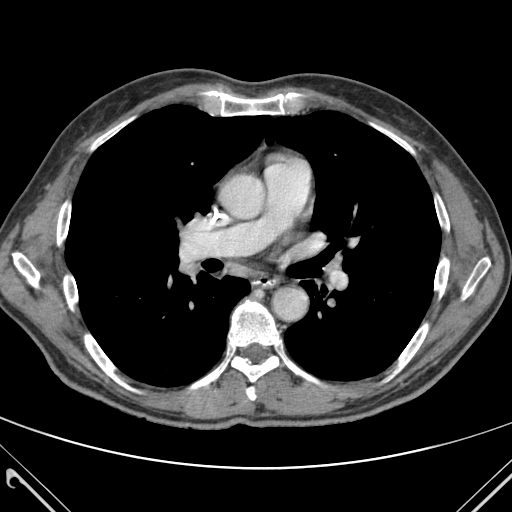 CT, Chest

bone: box(246, 387, 255, 399); box(204, 91, 301, 115); box(85, 335, 133, 390); box(191, 300, 281, 388); box(63, 276, 77, 309); box(370, 123, 413, 152); box(394, 324, 427, 373); box(13, 253, 39, 287); box(435, 195, 449, 230); box(91, 117, 134, 149); box(279, 351, 317, 382); box(57, 202, 70, 244); box(434, 258, 448, 297); box(463, 258, 490, 299) | lung: box(65, 105, 440, 386)